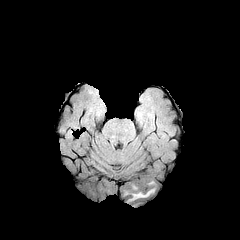
FLAIR MR image.
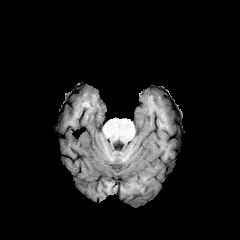
T1-weighted MRI.
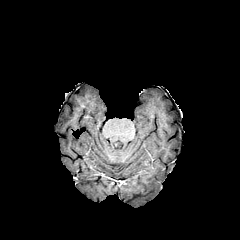
Post-contrast T1-weighted MRI of the same slice.
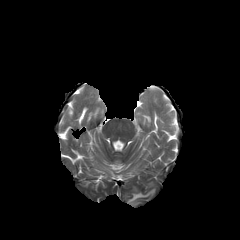
T2-weighted magnetic resonance.
240x240 px, Head
edema: box(127, 187, 155, 202)